CT slice. Slice 369/689. 512x512.
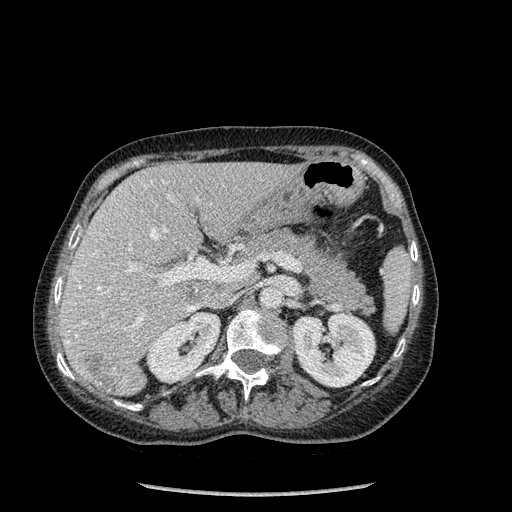

<segmentation>
  <bone>x1=54, y1=276, x2=62, y2=304; x1=196, y1=308, x2=287, y2=400; x1=362, y1=377, x2=379, y2=385; x1=57, y1=353, x2=73, y2=379; x1=409, y1=241, x2=417, y2=261; x1=393, y1=338, x2=405, y2=357; x1=412, y1=285, x2=419, y2=305; x1=114, y1=400, x2=142, y2=410; x1=68, y1=230, x2=80, y2=248</bone>
  <liver>x1=191, y1=280, x2=213, y2=295; x1=60, y1=162, x2=301, y2=395</liver>
  <kidney>x1=293, y1=313, x2=374, y2=386; x1=147, y1=313, x2=219, y2=382</kidney>
  <focal_liver_lesion>x1=85, y1=354, x2=116, y2=389; x1=180, y1=284, x2=206, y2=305</focal_liver_lesion>
</segmentation>